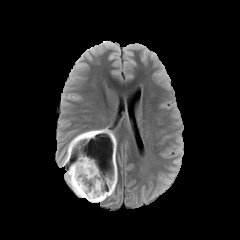
FLAIR MR image.
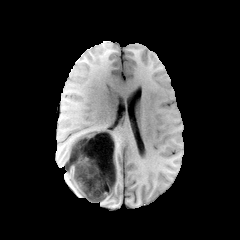
Same slice, T1-weighted MR image.
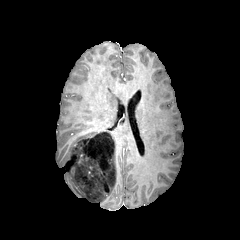
Same slice, post-contrast T1-weighted MRI.
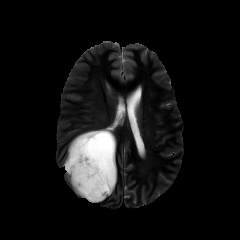
T2-weighted magnetic resonance.
Image size 240x240
The non-enhancing tumor core appears at [64,129,115,200]. 3 edema regions are located at [66,173,85,197], [64,139,73,161], [89,180,116,201].